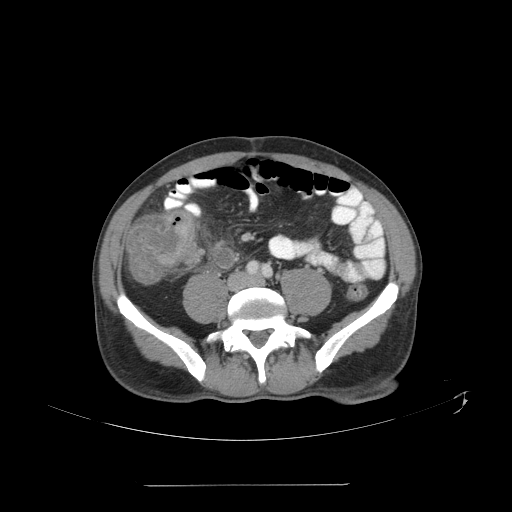

CT.
Colon tumor: bbox=[126, 212, 194, 284].